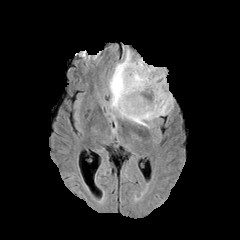
FLAIR MRI.
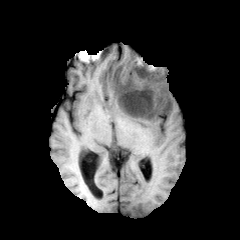
T1-weighted magnetic resonance.
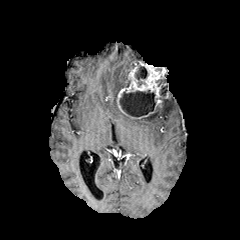
Post-contrast T1-weighted MR.
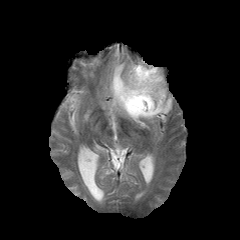
T2-weighted magnetic resonance.
edema: [118,94,172,128], [108,50,135,113] | enhancing tumor: [116,61,169,119] | non-enhancing tumor core: [119,90,155,116], [135,66,147,80], [160,86,166,96]